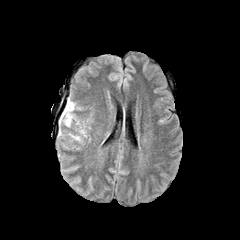
FLAIR magnetic resonance.
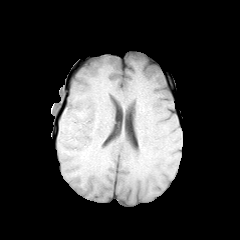
T1-weighted MRI of the same slice.
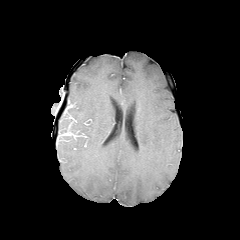
Post-contrast T1-weighted magnetic resonance.
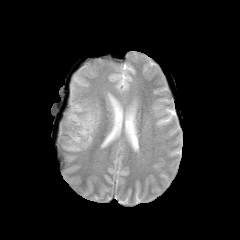
Same slice, T2-weighted MR image.
Brain
Edema: bounding box region(60, 98, 91, 141).